Slice 60 of 110 | MR image 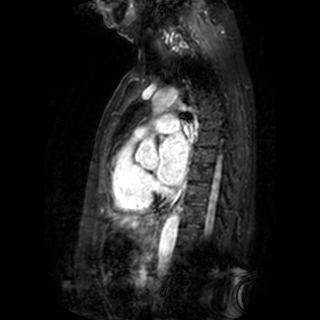 Left atrium: bounding box {"x1": 156, "y1": 133, "x2": 188, "y2": 185}.